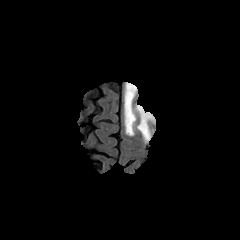
FLAIR MR image.
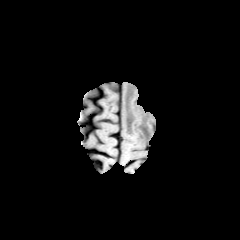
T1-weighted magnetic resonance.
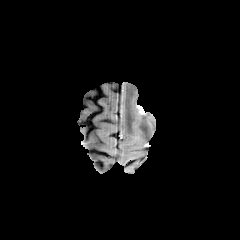
Post-contrast T1-weighted magnetic resonance of the same slice.
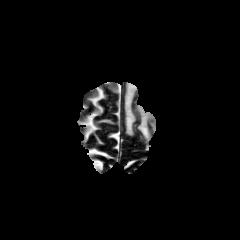
Same slice, T2-weighted magnetic resonance.
The edema lies within x1=123, y1=82, x2=155, y2=143. The enhancing tumor appears at x1=136, y1=104, x2=146, y2=114.